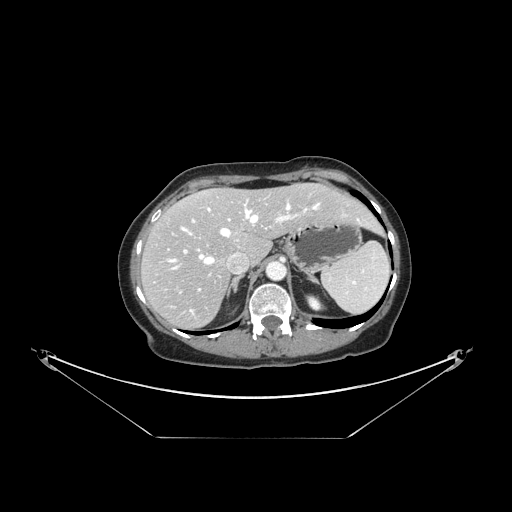
Computed tomography | Abdomen | Image size 512x512
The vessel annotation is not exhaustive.
{"hepatic_vessel": ["(left=245, top=210, right=256, bottom=221)", "(left=221, top=229, right=229, bottom=235)", "(left=315, top=206, right=317, bottom=207)", "(left=278, top=217, right=286, bottom=219)", "(left=184, top=251, right=186, bottom=252)", "(left=287, top=206, right=289, bottom=207)"]}